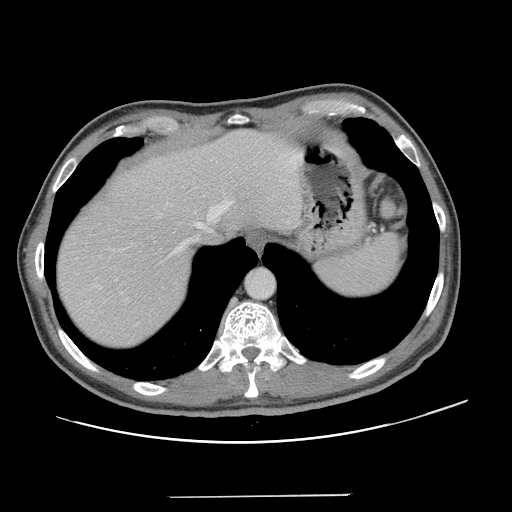 Image size 512x512; CT image; Abdomen

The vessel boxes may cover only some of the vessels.
hepatic vessel: [x1=95, y1=285, x2=101, y2=288], [x1=195, y1=222, x2=205, y2=228], [x1=168, y1=254, x2=171, y2=256], [x1=173, y1=238, x2=192, y2=252]